Field of view 240 mm wide, 1.00 mm slice spacing. Image size 240x240.
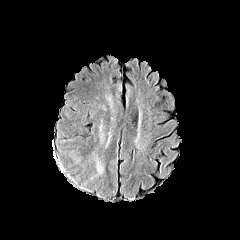
FLAIR MRI.
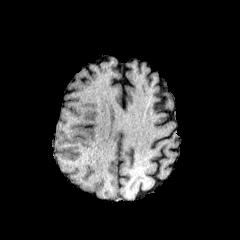
T1-weighted MRI.
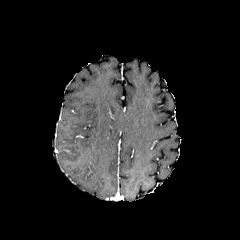
Same slice, post-contrast T1-weighted MR image.
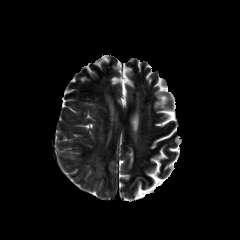
T2-weighted MR image.
Edema = [95, 161, 103, 173].